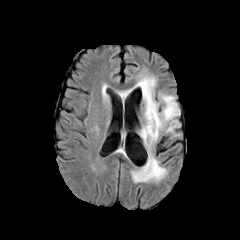
FLAIR magnetic resonance.
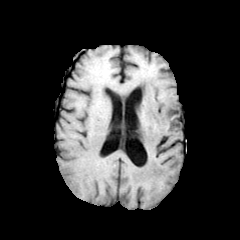
T1-weighted MR.
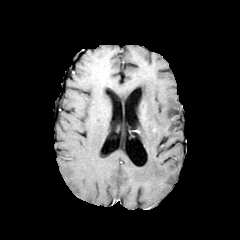
Post-contrast T1-weighted MR.
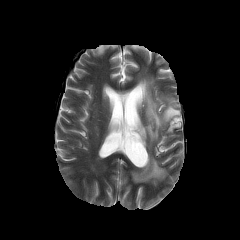
T2-weighted MR image.
240x240 px, Brain
Findings:
- edema: (left=118, top=89, right=131, bottom=99), (left=131, top=75, right=180, bottom=183)